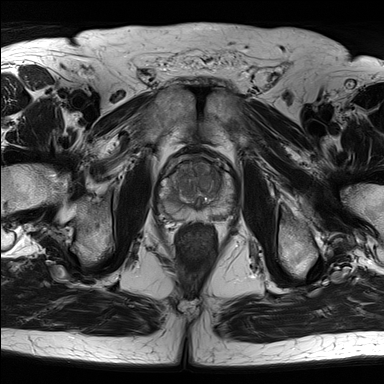
T2-weighted MR.
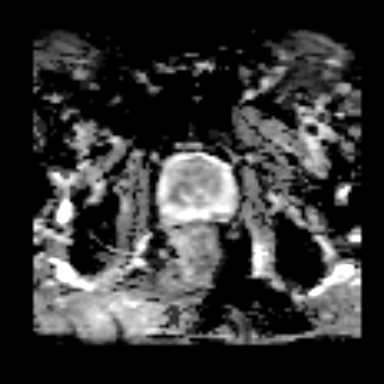
ADC MR.
Prostate
Prostate peripheral zone: bounding box region(159, 163, 238, 221).
Prostate transition zone: bounding box region(174, 156, 224, 205).